CT.

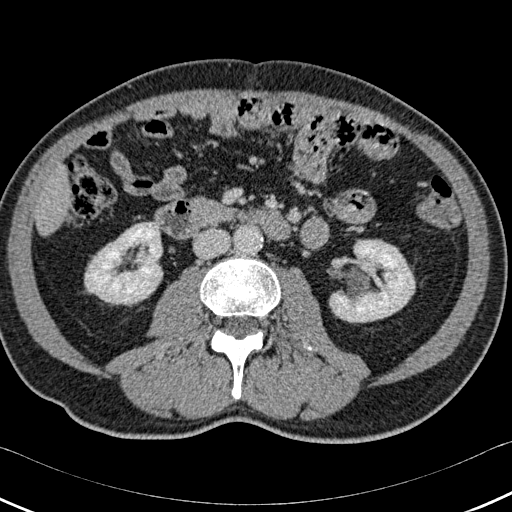
* liver: bbox=[35, 169, 70, 235]
* kidney: bbox=[330, 240, 414, 321]; bbox=[85, 222, 162, 303]
* bone: bbox=[200, 258, 280, 317]; bbox=[211, 330, 262, 399]